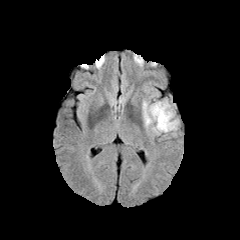
FLAIR MR.
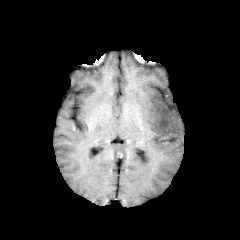
T1-weighted MR image of the same slice.
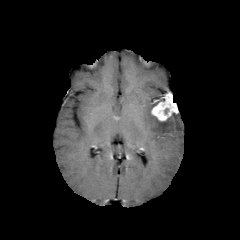
Post-contrast T1-weighted MR.
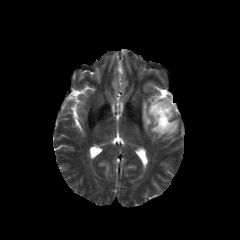
T2-weighted MR image.
Brain
edema:
  - (x1=143, y1=102, x2=178, y2=134)
enhancing_tumor:
  - (x1=150, y1=93, x2=177, y2=121)